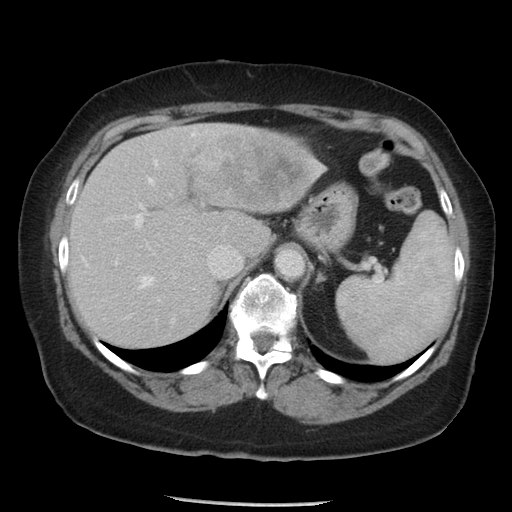
CT; Abdomen; 512x512
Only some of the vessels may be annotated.
<segmentation>
  <hepatic_vessel>[139, 204, 144, 209], [126, 316, 128, 317], [171, 318, 173, 321], [80, 256, 88, 266], [173, 275, 174, 277], [115, 259, 117, 264], [134, 192, 135, 194], [147, 177, 154, 184], [138, 275, 153, 288], [212, 245, 229, 251], [158, 297, 160, 300], [152, 253, 154, 254], [104, 213, 142, 227], [153, 159, 157, 165]</hepatic_vessel>
  <liver_tumor>[191, 133, 312, 210]</liver_tumor>
</segmentation>